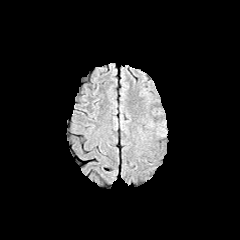
FLAIR magnetic resonance.
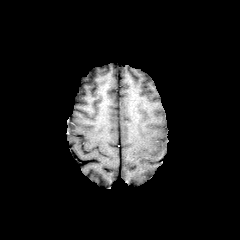
T1-weighted MR of the same slice.
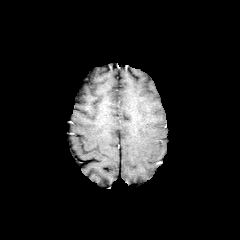
Same slice, post-contrast T1-weighted MR.
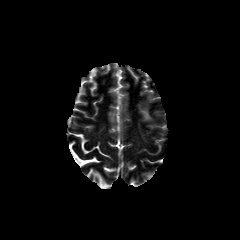
T2-weighted magnetic resonance.
240x240 px, Brain
Edema: (151,122,165,135).